Slice 41/155, Head
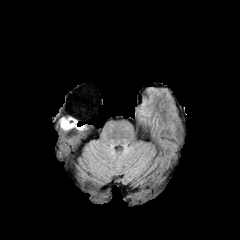
FLAIR magnetic resonance.
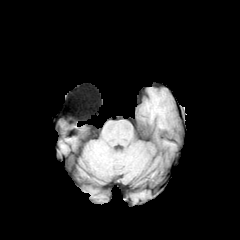
T1-weighted MRI.
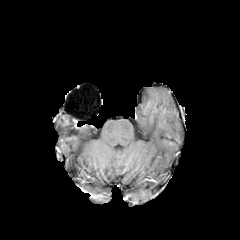
Post-contrast T1-weighted MR of the same slice.
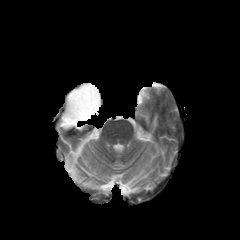
T2-weighted MR.
The edema is located at (x1=59, y1=119, x2=74, y2=129). The non-enhancing tumor core is at (x1=61, y1=116, x2=75, y2=125).